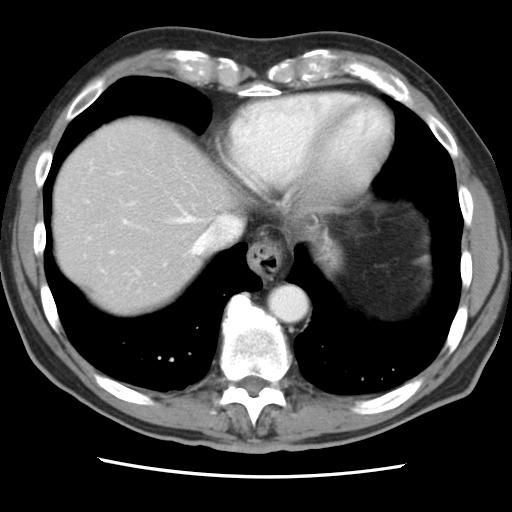
512x512; Abdomen; CT

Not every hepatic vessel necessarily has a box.
hepatic vessel: bbox=[191, 245, 194, 253]; bbox=[102, 270, 103, 271]; bbox=[111, 251, 112, 253]; bbox=[130, 202, 132, 204]; bbox=[123, 219, 128, 222]; bbox=[91, 161, 92, 166]; bbox=[117, 172, 119, 173]; bbox=[178, 212, 194, 222]